Slice index 38 | Field of view 240x240 mm
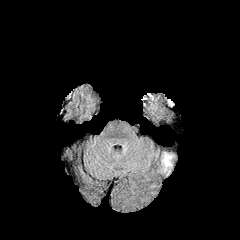
FLAIR magnetic resonance.
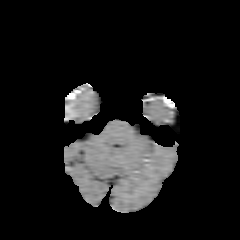
T1-weighted MR image of the same slice.
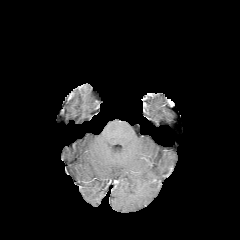
Post-contrast T1-weighted magnetic resonance.
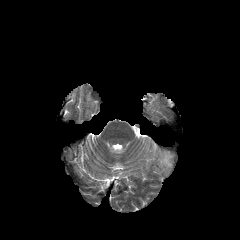
T2-weighted MR image of the same slice.
2 edema regions appear at bbox(161, 152, 175, 176); bbox(148, 101, 157, 114).